Brain
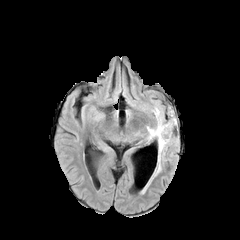
FLAIR MRI.
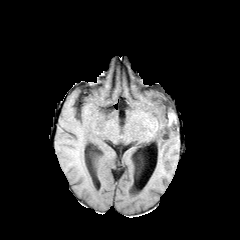
Same slice, T1-weighted MRI.
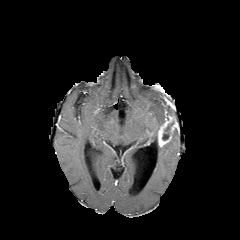
Post-contrast T1-weighted MR.
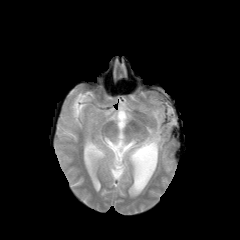
T2-weighted magnetic resonance of the same slice.
Non-enhancing tumor core at <bbox>162, 119, 176, 141</bbox>, <bbox>161, 105, 172, 125</bbox>.
Edema at <bbox>146, 101, 173, 167</bbox>.
Enhancing tumor at <bbox>158, 121, 169, 145</bbox>.